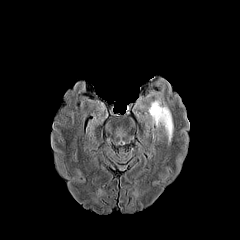
FLAIR MR image.
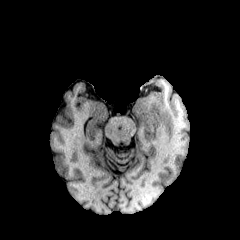
T1-weighted MRI of the same slice.
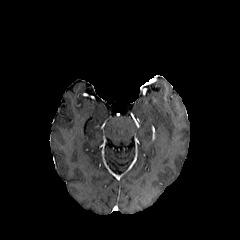
Post-contrast T1-weighted magnetic resonance of the same slice.
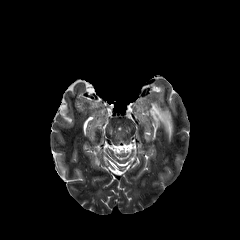
T2-weighted MR.
Head
Findings:
* edema: box=[147, 99, 174, 146]